CT slice
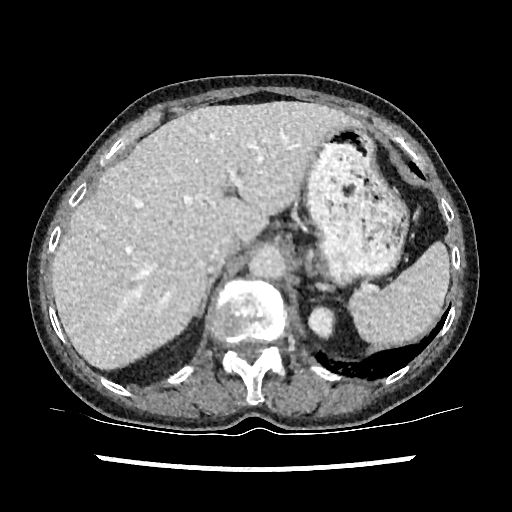 liver:
  - bbox(53, 103, 358, 369)